FLAIR magnetic resonance.
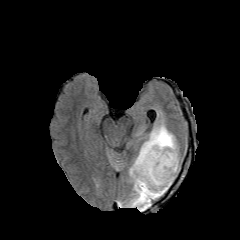
T1-weighted magnetic resonance.
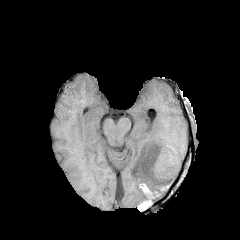
Post-contrast T1-weighted MR.
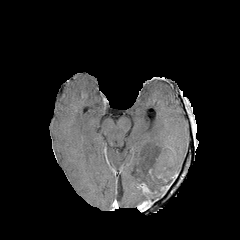
T2-weighted MRI.
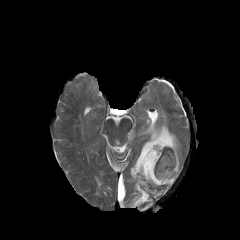
{"edema": ["(x1=118, y1=114, x2=179, y2=209)"], "non-enhancing_tumor_core": ["(x1=147, y1=163, x2=175, y2=190)"]}